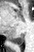

MRI slice. 34x52.
Posterior hippocampus: <bbox>10, 33, 23, 44</bbox>.